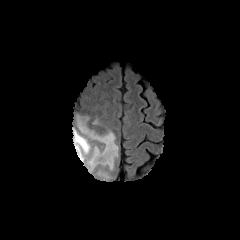
FLAIR MRI.
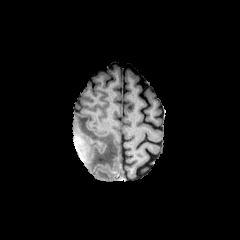
T1-weighted MR.
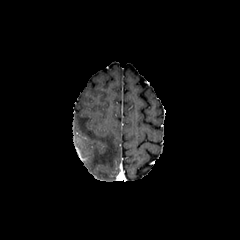
Post-contrast T1-weighted MRI.
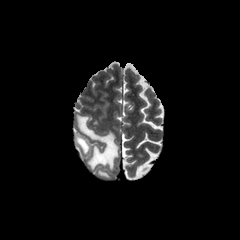
Same slice, T2-weighted MR image.
Brain
<segmentation>
  <edema>x1=77 y1=115 x2=118 y2=168</edema>
  <non-enhancing_tumor_core>x1=75 y1=135 x2=87 y2=151</non-enhancing_tumor_core>
</segmentation>